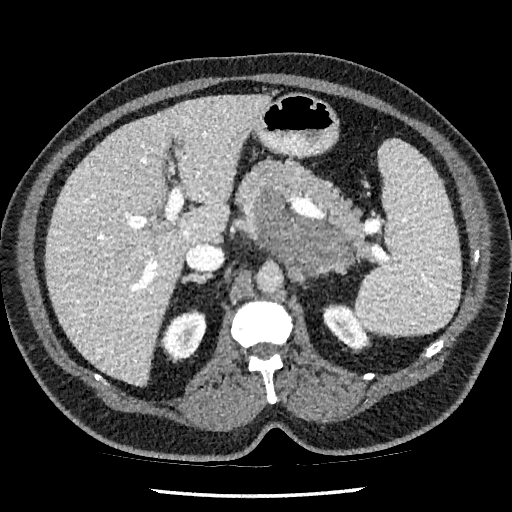 CT image
The liver is located at x1=45, y1=95, x2=269, y2=385. 2 kidney regions are located at x1=163, y1=313, x2=205, y2=358; x1=324, y1=307, x2=366, y2=347. The hepatic lesion is at x1=173, y1=139, x2=182, y2=147.